Computed tomography; Abdomen; Slice 10/129 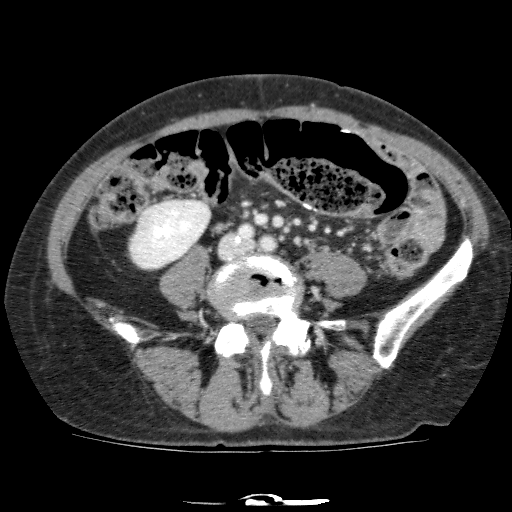

Kidney: x1=130 y1=201 x2=209 y2=267.